Brain | Slice 114/155
FLAIR MR image.
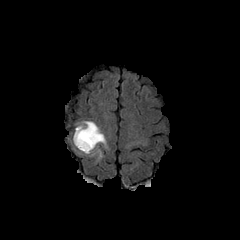
T1-weighted MR.
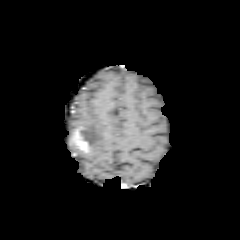
Post-contrast T1-weighted MR.
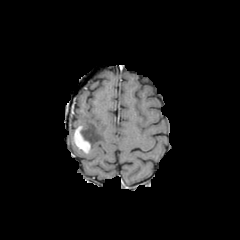
T2-weighted MR image.
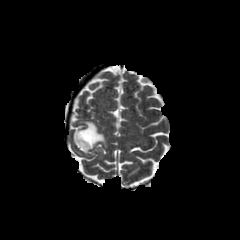
non-enhancing tumor core: left=81, top=130, right=95, bottom=149 | enhancing tumor: left=74, top=125, right=90, bottom=153 | edema: left=80, top=121, right=106, bottom=154